512x512; CT scan slice
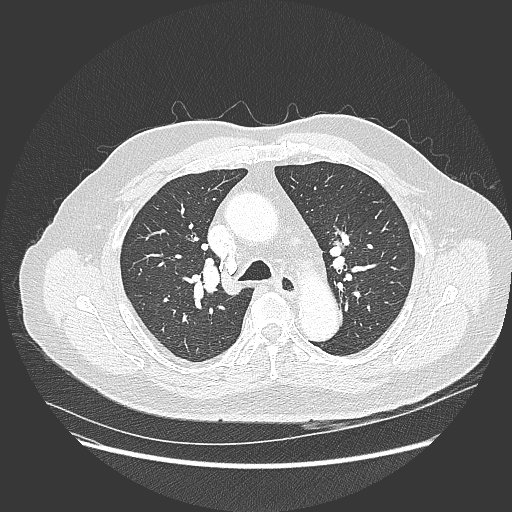 The lung tumor is located at box=[329, 237, 346, 252].